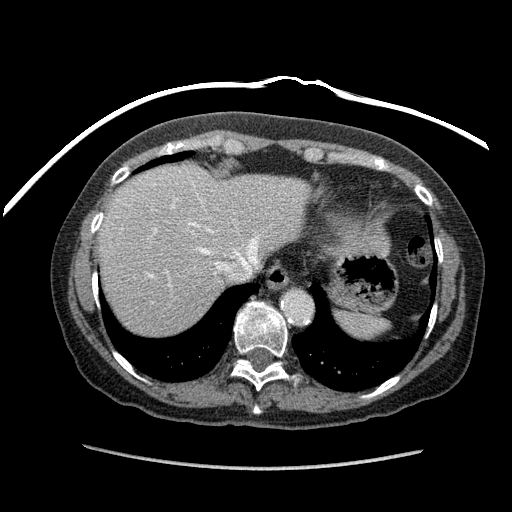
CT slice.

Liver at l=336, t=216, r=382, b=240; l=98, t=164, r=308, b=335.